FLAIR magnetic resonance.
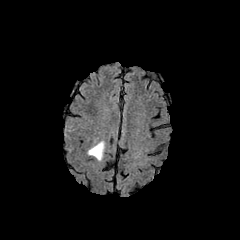
T1-weighted MRI.
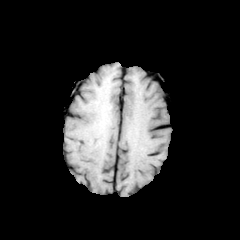
Post-contrast T1-weighted MR.
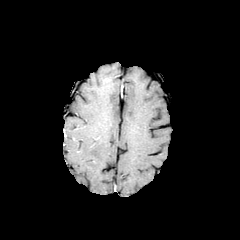
T2-weighted magnetic resonance.
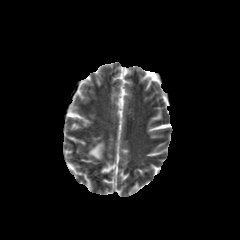
240x240
edema: [87,137,105,160]